CT scan slice

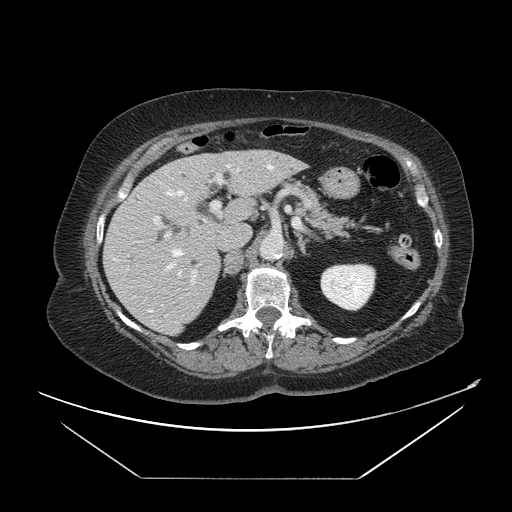 The pancreas is located at <bbox>287, 183, 356, 237</bbox>.